FLAIR MRI.
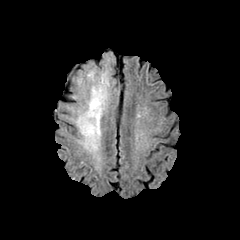
T1-weighted MR.
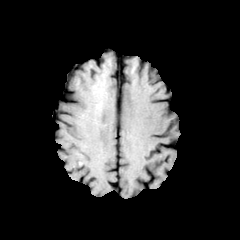
Post-contrast T1-weighted MR image.
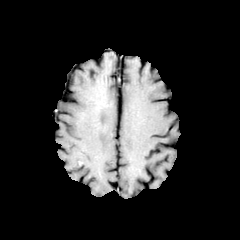
T2-weighted MR.
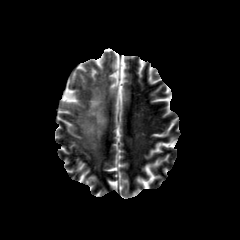
The non-enhancing tumor core is at 90:87:104:120. The edema lies within 76:87:106:151.